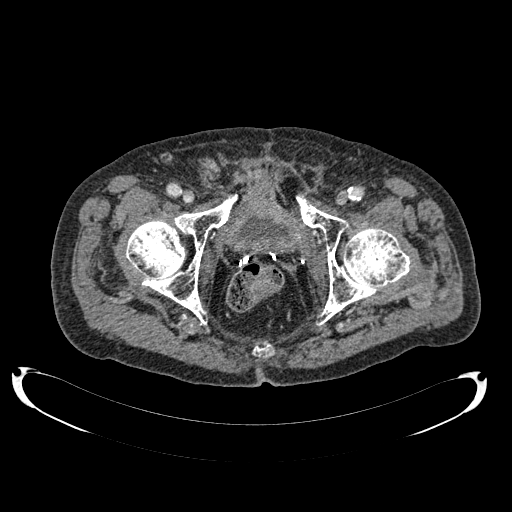
CT slice
{
  "urinary_bladder": [
    "[x1=239, y1=215, x2=288, y2=241]"
  ]
}